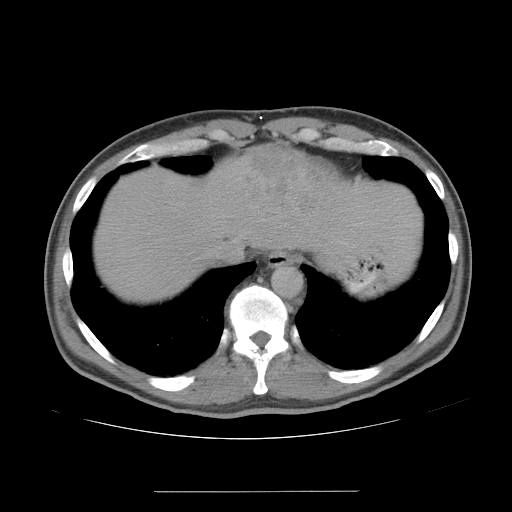
Liver. CT. Image size 512x512.
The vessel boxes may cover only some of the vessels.
Liver tumor — <bbox>244, 143, 342, 213</bbox>.
Hepatic vessel — <bbox>232, 230, 246, 243</bbox>, <bbox>197, 244, 244, 260</bbox>, <bbox>259, 219, 261, 220</bbox>.